CT slice; Thorax
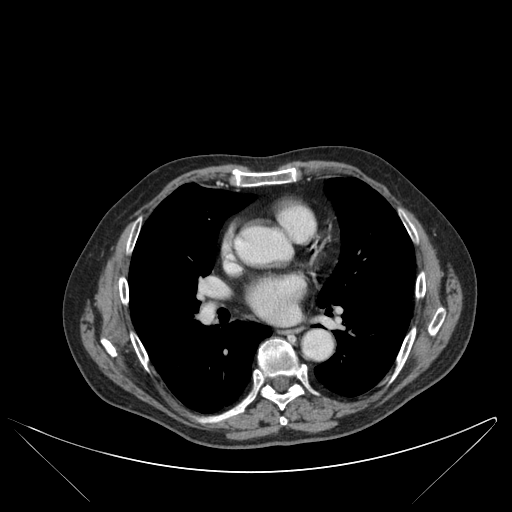 Lung — (314,178,415,396), (129,183,271,413).
Bone — (428,308,444,334), (416,273,425,297), (130,334,147,368), (392,328,415,379), (119,278,128,303), (233,169,295,186), (101,339,116,356), (404,215,416,238), (200,339,307,422), (127,227,137,251).